Image size 512x512. CT image. 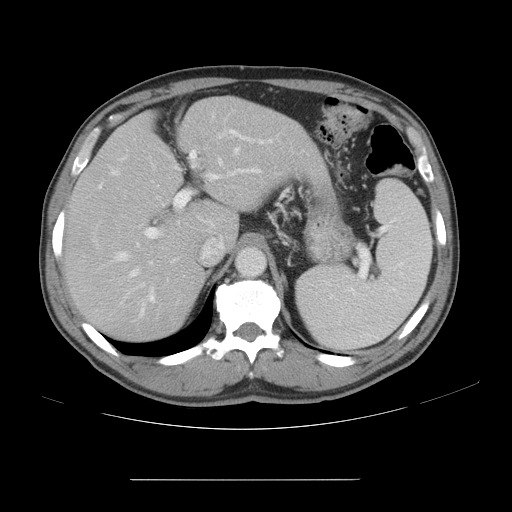 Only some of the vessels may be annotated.
Top 15 of 20 hepatic vessel regions: bbox(175, 167, 179, 169); bbox(228, 168, 260, 175); bbox(218, 158, 222, 164); bbox(234, 148, 238, 153); bbox(207, 173, 219, 180); bbox(111, 169, 119, 174); bbox(228, 130, 252, 142); bbox(141, 283, 144, 286); bbox(112, 252, 128, 261); bbox(140, 299, 144, 316); bbox(130, 269, 138, 276); bbox(148, 288, 154, 301); bbox(197, 216, 214, 227); bbox(145, 230, 149, 236); bbox(173, 258, 178, 260).